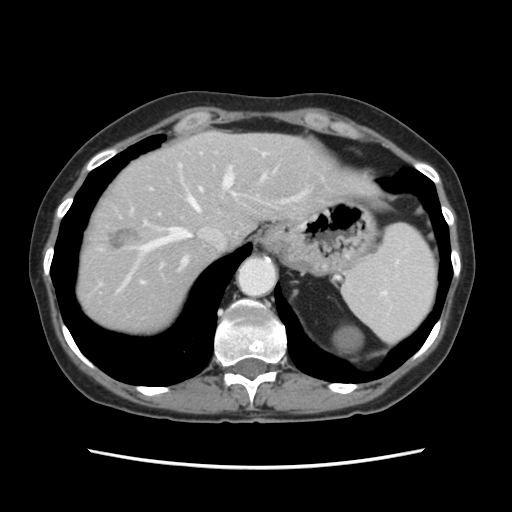 CT; Abdomen
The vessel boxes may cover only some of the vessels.
hepatic_vessel:
  - 224,167,231,187
  - 141,228,189,252
  - 188,198,198,209
  - 232,193,235,195
  - 199,188,201,190
  - 262,153,265,155
liver_tumor:
  - 110,229,137,249